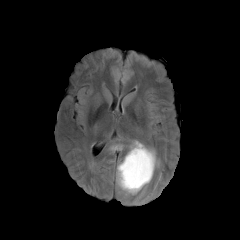
FLAIR MR image.
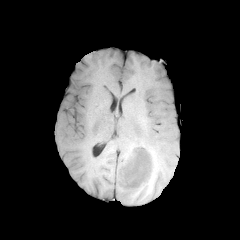
T1-weighted MR image.
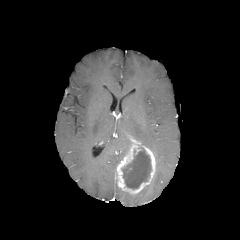
Post-contrast T1-weighted MRI.
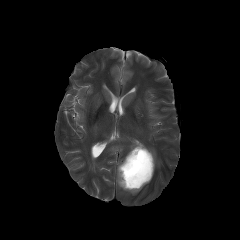
T2-weighted magnetic resonance of the same slice.
Brain.
Findings:
• edema: l=148, t=147, r=160, b=167
• non-enhancing tumor core: l=121, t=150, r=151, b=189
• enhancing tumor: l=117, t=143, r=155, b=194